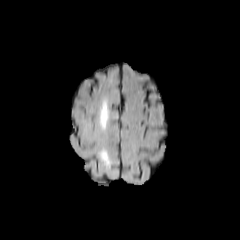
FLAIR MRI.
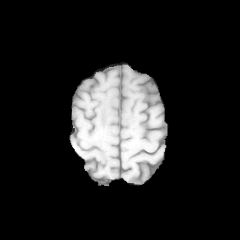
Same slice, T1-weighted MR image.
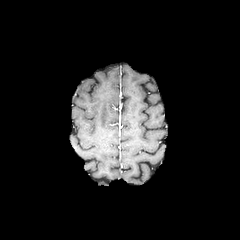
Post-contrast T1-weighted MR.
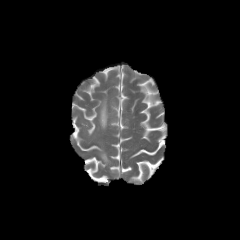
Same slice, T2-weighted MR image.
Brain
2 edema regions are bounded by x1=99, y1=150, x2=109, y2=165; x1=100, y1=99, x2=109, y2=129.